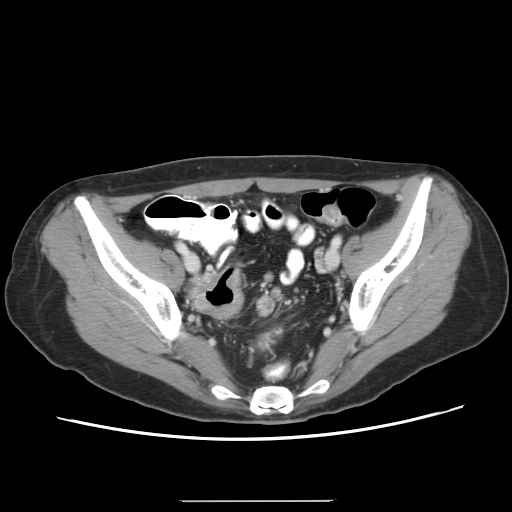 CT image
2 colon tumor regions are located at 207:266:228:290, 193:267:243:319.